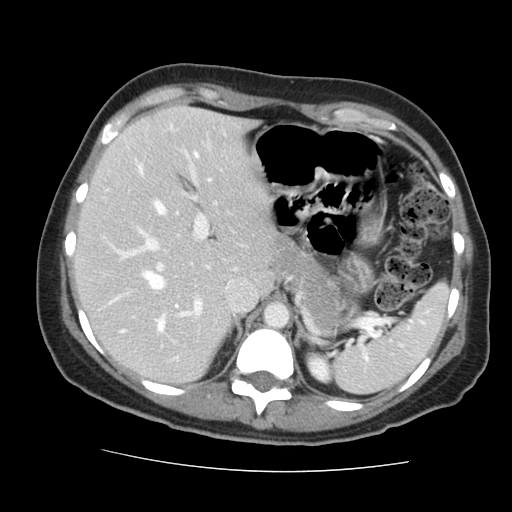

CT scan slice
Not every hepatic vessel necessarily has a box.
• hepatic vessel: x1=195, y1=216, x2=206, y2=237; x1=115, y1=250, x2=136, y2=257; x1=143, y1=272, x2=163, y2=288; x1=157, y1=264, x2=161, y2=269; x1=179, y1=300, x2=200, y2=315; x1=109, y1=301, x2=112, y2=303; x1=194, y1=153, x2=197, y2=157; x1=139, y1=230, x2=157, y2=250; x1=121, y1=331, x2=123, y2=332; x1=156, y1=318, x2=163, y2=331